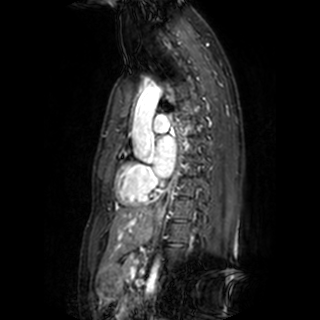
Image size 320x320 | MRI
left atrium: region(154, 136, 176, 177)